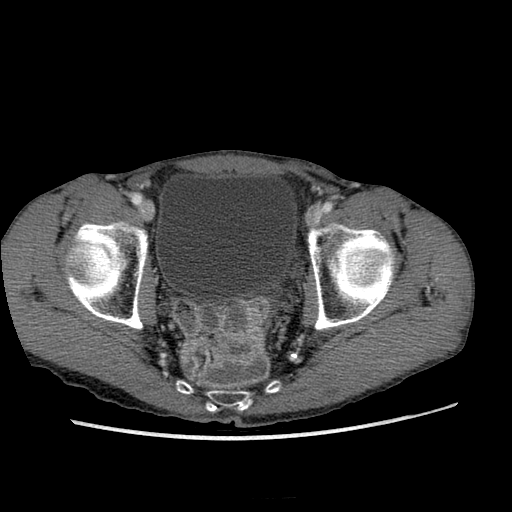
Pelvis, CT slice
The urinary bladder is at x1=160 y1=169 x2=294 y2=296.